CT slice; Field of view 472 mm wide, 5.00 mm slice spacing

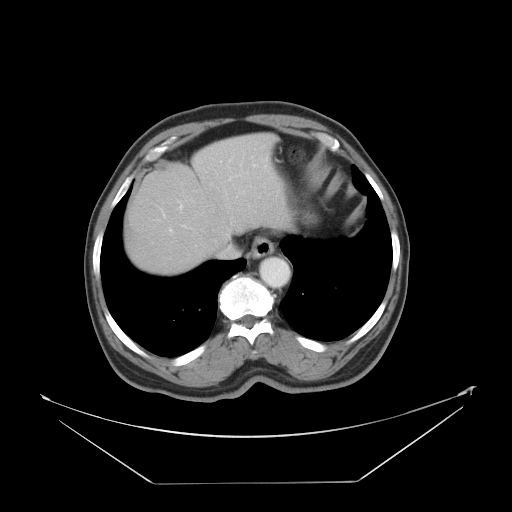

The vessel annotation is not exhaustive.
<segmentation>
  <hepatic_vessel>l=226, t=233, r=227, b=235; l=218, t=245, r=238, b=259; l=229, t=176, r=234, b=180; l=235, t=174, r=242, b=176; l=182, t=225, r=190, b=228; l=177, t=200, r=182, b=212; l=169, t=228, r=172, b=233; l=230, t=217, r=232, b=220; l=162, t=211, r=164, b=216; l=227, t=156, r=233, b=167; l=253, t=164, r=255, b=166; l=255, t=142, r=256, b=143</hepatic_vessel>
</segmentation>